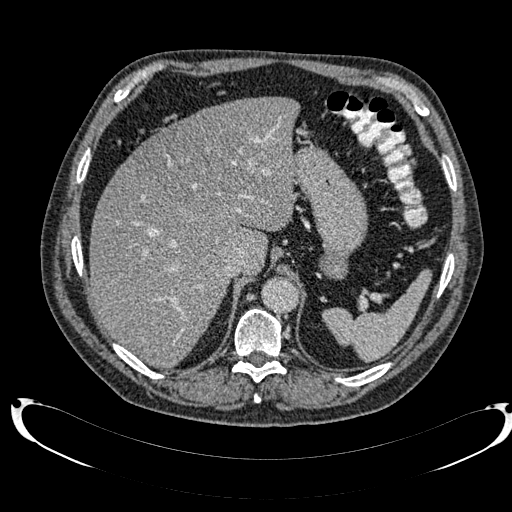
Image size 512x512; CT image
The liver lesion is bounded by box(134, 102, 257, 209). The liver is bounded by box(90, 97, 299, 368).